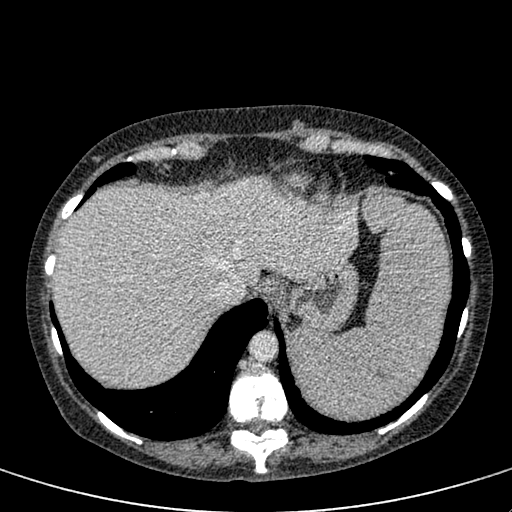 CT image, 512x512
{"liver": ["56, 178, 358, 387"]}